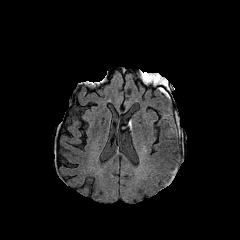
FLAIR MRI.
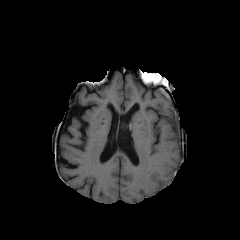
T1-weighted MR image.
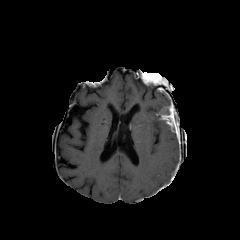
Post-contrast T1-weighted MRI.
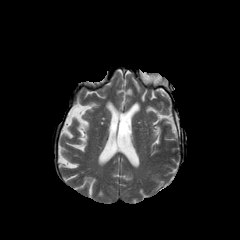
Same slice, T2-weighted magnetic resonance.
240x240.
The enhancing tumor appears at region(164, 112, 179, 136). The non-enhancing tumor core is at region(143, 76, 160, 87).